Field of view 344 mm wide, 0.80 mm slice spacing; CT slice; Pelvis; Slice 119 of 836
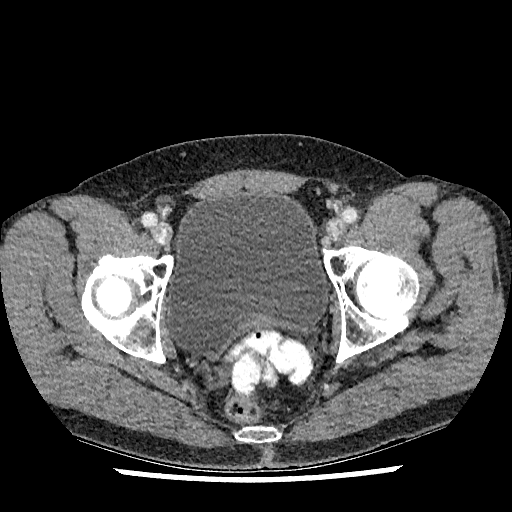
urinary bladder: 166,193,328,355